FLAIR MRI.
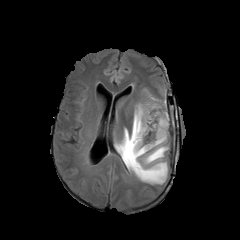
T1-weighted MR image.
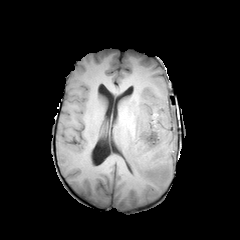
Post-contrast T1-weighted MR.
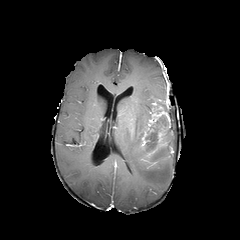
T2-weighted MRI.
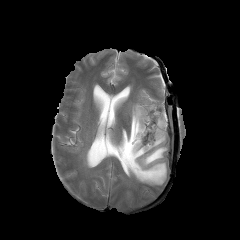
2 non-enhancing tumor core regions are bounded by 123:145:130:157, 142:108:165:145. The edema is located at 115:89:169:186.